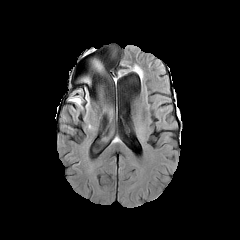
FLAIR MRI.
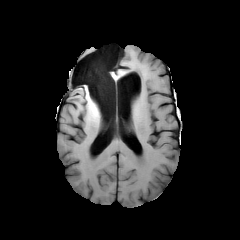
T1-weighted MRI.
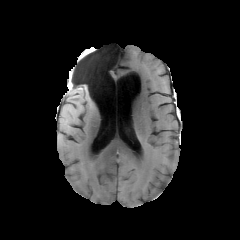
Same slice, post-contrast T1-weighted magnetic resonance.
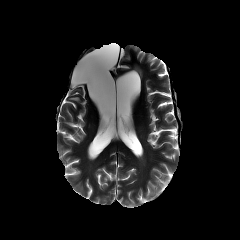
T2-weighted magnetic resonance of the same slice.
Image size 240x240.
Edema: bounding box 68,96,82,103.